Magnetic resonance; 34x47; Slice 20 of 40
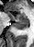

Segmented structures:
• posterior hippocampus: [13, 22, 27, 29]
• anterior hippocampus: [7, 12, 27, 21]